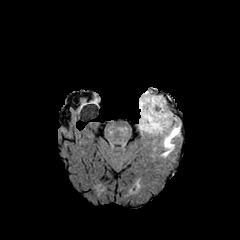
FLAIR magnetic resonance.
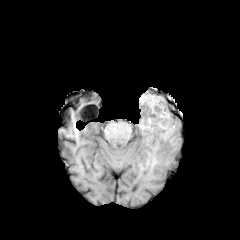
Same slice, T1-weighted MRI.
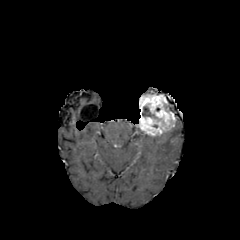
Post-contrast T1-weighted MR image.
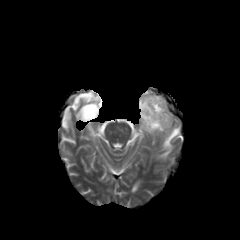
T2-weighted MR image of the same slice.
240x240
enhancing tumor: [139, 92, 176, 134] | non-enhancing tumor core: [142, 106, 155, 117] | edema: [156, 122, 180, 158]